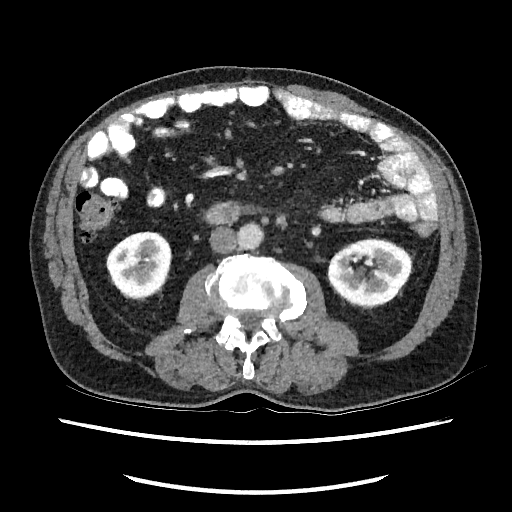 CT scan slice, Abdomen
kidney: bbox=[328, 239, 411, 307]; bbox=[107, 231, 171, 299]